Pelvis; CT 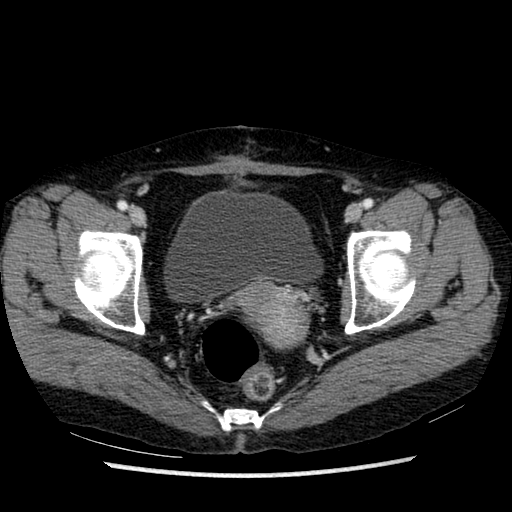 <segmentation>
  <urinary_bladder>(163,191,323,303)</urinary_bladder>
</segmentation>